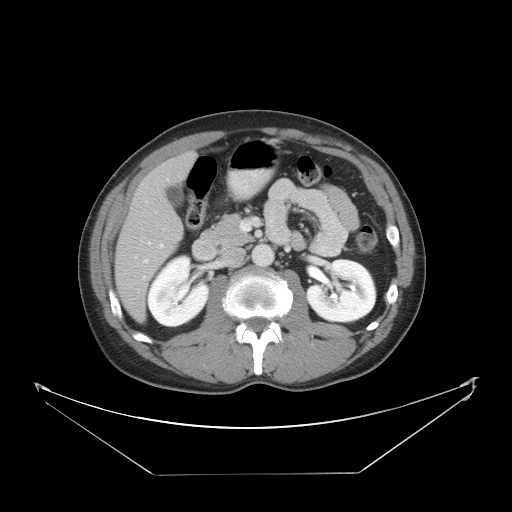

CT image; Abdomen

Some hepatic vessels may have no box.
<segmentation>
  <hepatic_vessel>[x1=142, y1=276, x2=147, y2=279], [x1=154, y1=211, x2=156, y2=213], [x1=166, y1=178, x2=168, y2=181], [x1=159, y1=243, x2=163, y2=247], [x1=147, y1=242, x2=150, y2=244], [x1=144, y1=259, x2=148, y2=262], [x1=137, y1=289, x2=142, y2=290]</hepatic_vessel>
</segmentation>